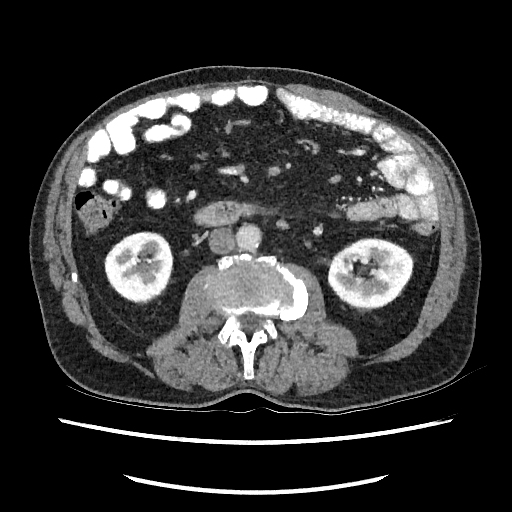 Abdomen, Computed tomography, 512x512

Annotated regions:
• kidney: [328, 238, 412, 309], [105, 232, 172, 302]